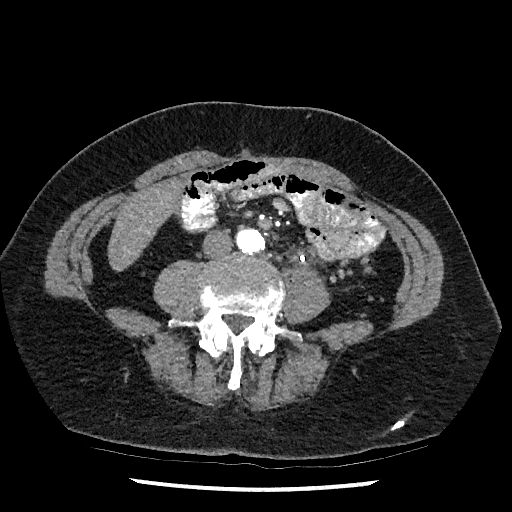 Computed tomography
Liver at [108, 181, 177, 270].